Field of view 306x306 mm; Slice 286 of 333; CT slice 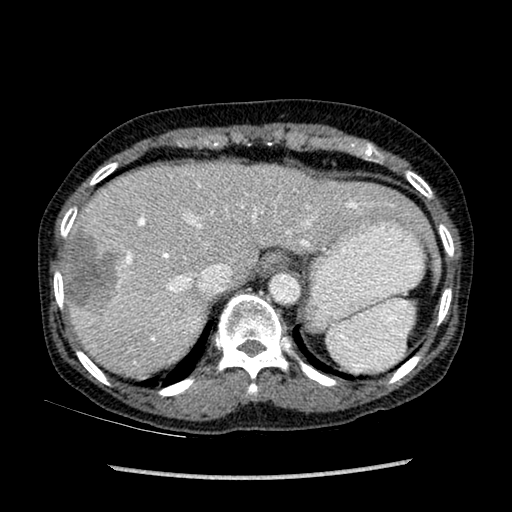
Liver = left=64, top=162, right=434, bottom=374.
Focal liver lesion = left=62, top=228, right=126, bottom=313.